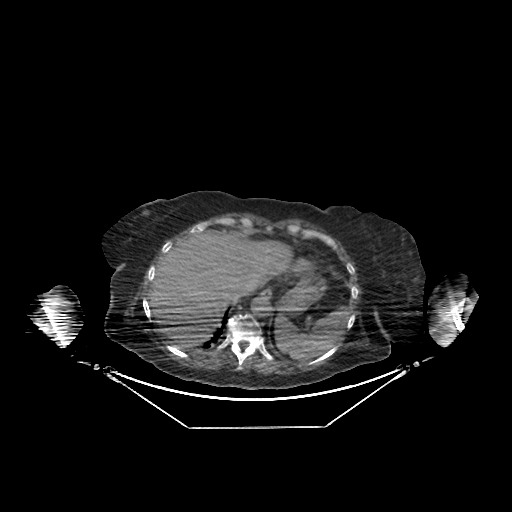

Abdomen | Image size 512x512 | CT image
Liver — 300 255 306 283, 150 227 292 351.